512x512 | Slice index 520 | CT

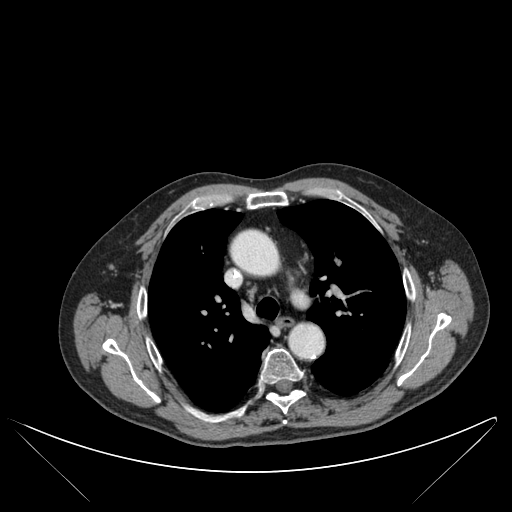 10 bone regions appear at 186, 407, 244, 421; 103, 339, 159, 402; 397, 313, 451, 385; 403, 270, 414, 299; 137, 287, 146, 317; 247, 191, 287, 208; 146, 338, 161, 368; 396, 326, 410, 364; 260, 348, 302, 383; 266, 390, 305, 413. 3 lung regions appear at 148, 209, 269, 411; 277, 200, 405, 395; 256, 297, 278, 319.